CT image | Image width 350 mm | Slice index 368 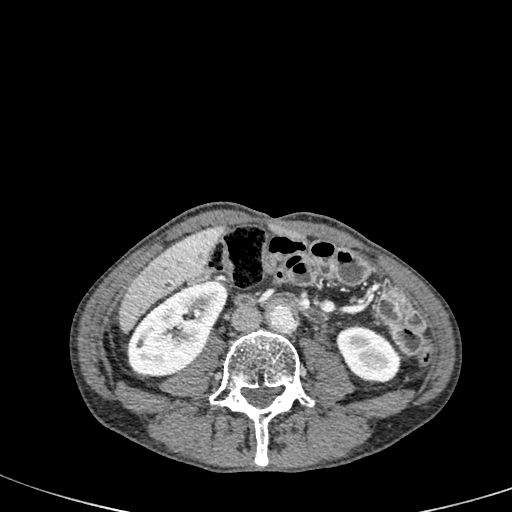 liver: 120 225 223 332 | kidney: 337 327 399 381, 128 282 225 375